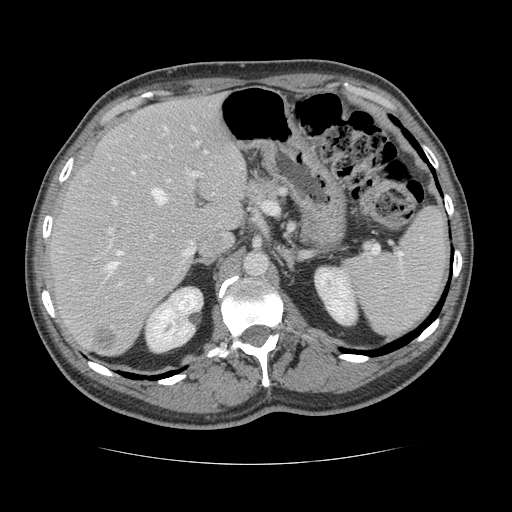
Computed tomography
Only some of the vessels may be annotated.
The liver tumor lies within 93,328,115,350. The most prominent 15 hepatic vessel regions (of 19) appear at 105,261,117,279; 148,277,152,282; 182,240,194,255; 149,234,152,237; 152,188,166,203; 189,172,200,176; 204,150,206,152; 112,197,116,204; 164,127,167,129; 109,240,111,245; 195,141,198,144; 117,250,122,254; 192,126,195,129; 109,227,113,234; 117,282,121,286.